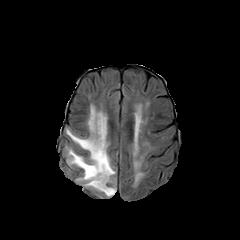
FLAIR MRI.
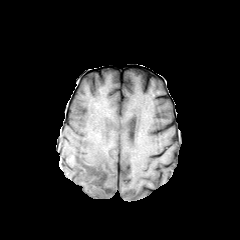
Same slice, T1-weighted magnetic resonance.
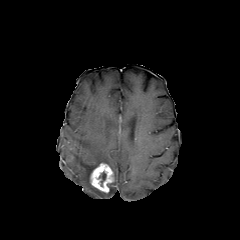
Post-contrast T1-weighted magnetic resonance.
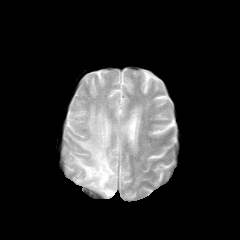
T2-weighted MR image.
Edema = (x1=66, y1=105, x2=116, y2=197).
Enhancing tumor = (x1=90, y1=163, x2=113, y2=192).